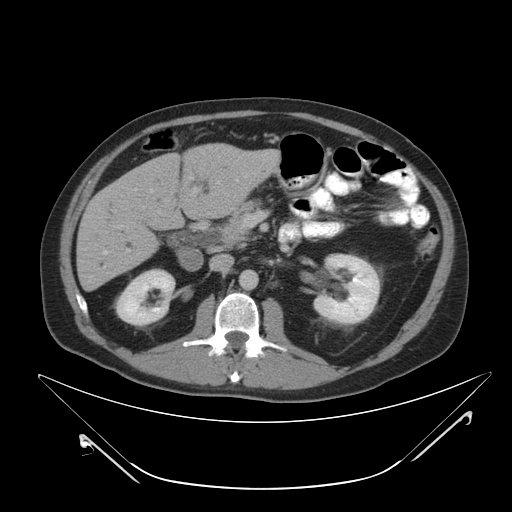
512x512 | Computed tomography
pancreatic tumor: <bbox>226, 227, 240, 244</bbox> | pancreas: <bbox>226, 202, 254, 234</bbox>